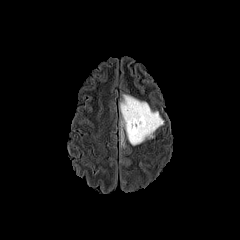
FLAIR MR.
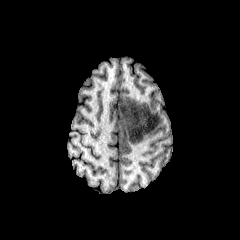
Same slice, T1-weighted MR.
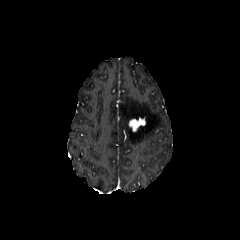
Post-contrast T1-weighted MR image.
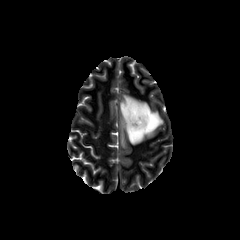
T2-weighted magnetic resonance.
Head.
Edema: left=120, top=95, right=162, bottom=144.
Enhancing tumor: left=128, top=116, right=145, bottom=131.